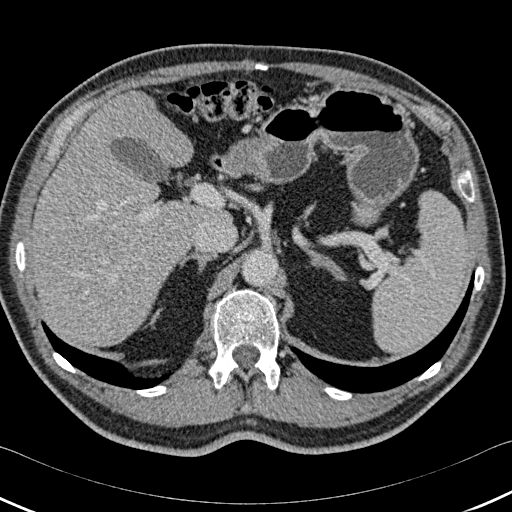
Abdomen. CT slice.

Bone — region(458, 171, 474, 201); region(13, 242, 25, 271); region(324, 387, 351, 400); region(474, 266, 484, 290); region(418, 362, 440, 380); region(53, 352, 75, 372); region(209, 290, 279, 389); region(136, 386, 165, 396).
Liver — region(33, 91, 223, 345).
Lung — region(42, 321, 180, 389); region(289, 271, 474, 393).